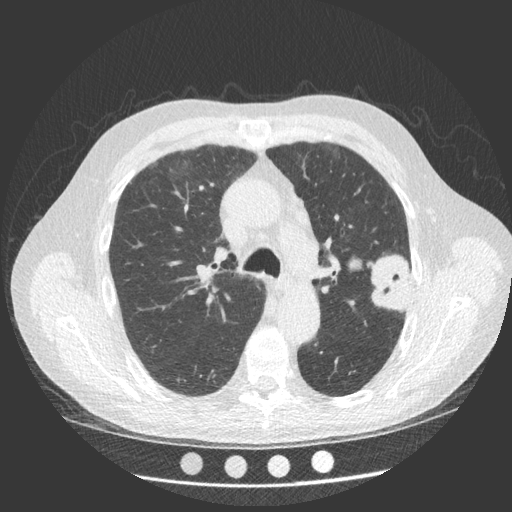
CT slice | Chest

Lung tumor = (left=346, top=251, right=411, bottom=312).